Field of view 350x350 mm; 512x512 px; Slice 459/647; CT image
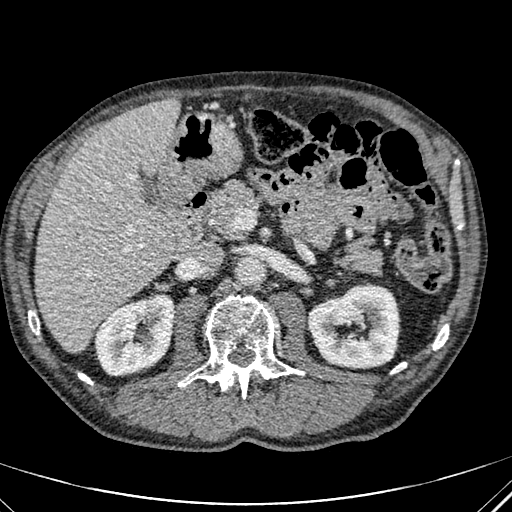 2 kidney regions are located at [96, 296, 173, 374], [309, 287, 398, 367]. The liver is located at [35, 98, 187, 353].